Abdomen; CT image; 512x512 px
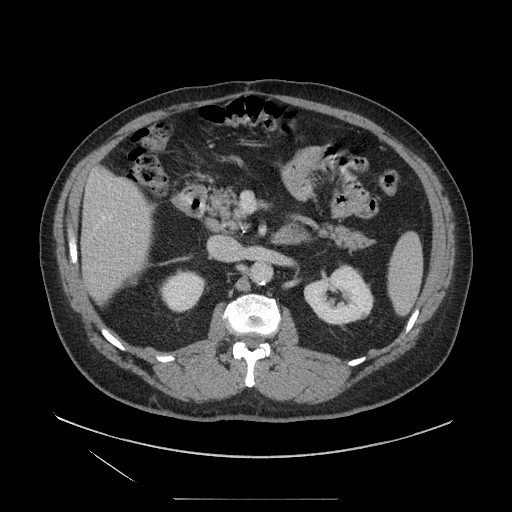

pancreas: x1=203, y1=183, x2=250, y2=235; x1=314, y1=222, x2=374, y2=253